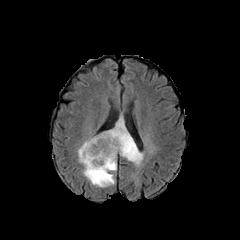
FLAIR MR.
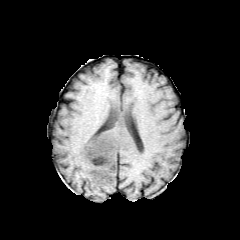
Same slice, T1-weighted magnetic resonance.
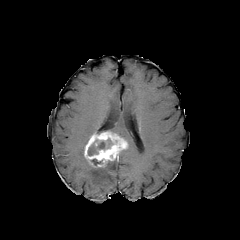
Post-contrast T1-weighted MR image of the same slice.
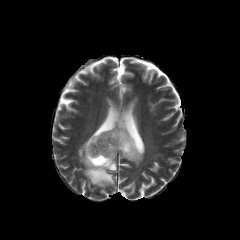
Same slice, T2-weighted MR image.
The enhancing tumor is located at (x1=84, y1=131, x2=128, y2=167). The non-enhancing tumor core is at (x1=88, y1=139, x2=109, y2=154). 2 edema regions are bounded by (x1=108, y1=112, x2=144, y2=165), (x1=77, y1=136, x2=116, y2=187).